FLAIR MRI.
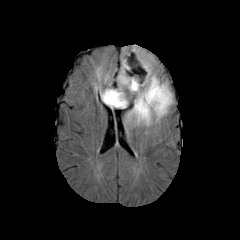
T1-weighted MR image.
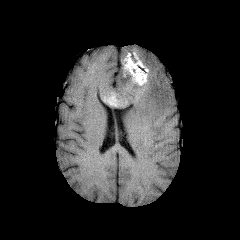
Post-contrast T1-weighted magnetic resonance.
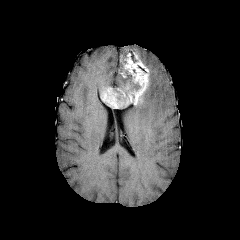
T2-weighted MR image.
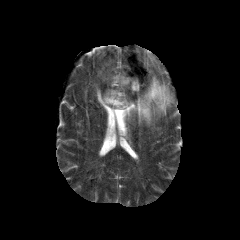
Head.
{"non-enhancing_tumor_core": ["[124,54,147,78]", "[112,81,140,99]"], "enhancing_tumor": ["[131,68,148,105]", "[101,88,132,107]"], "edema": ["[100,72,127,87]", "[120,58,124,72]", "[125,69,134,82]", "[125,49,173,128]"]}